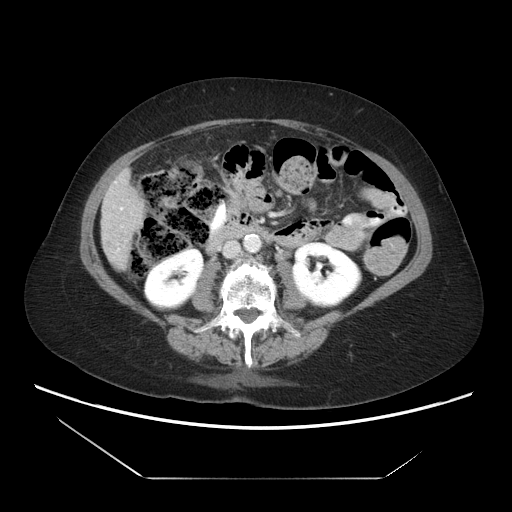

Image size 512x512 | CT slice
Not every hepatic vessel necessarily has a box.
The hepatic vessel appears at (120,207,122,209).